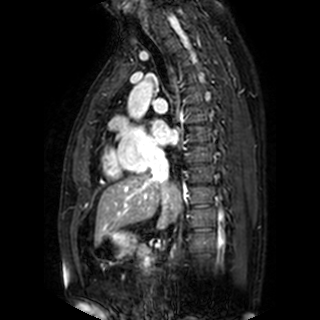

Magnetic resonance
Left atrium: x1=151 y1=120 x2=177 y2=144.